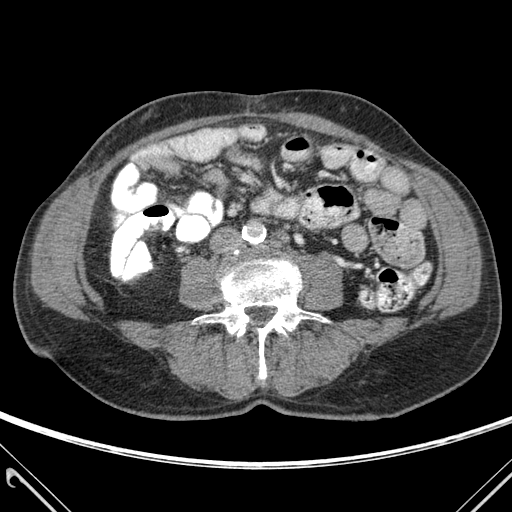 CT

bone: {"x1": 195, "y1": 259, "x2": 327, "y2": 378}